Image size 512x512 | CT scan slice | Pelvis | Slice 64/299 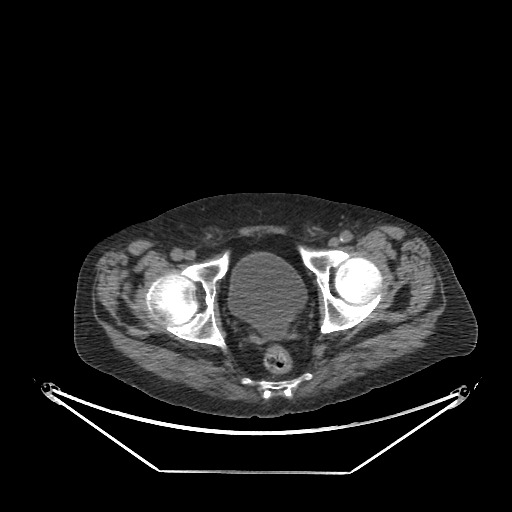
Urinary bladder: x1=228, y1=252, x2=307, y2=341.